FLAIR magnetic resonance.
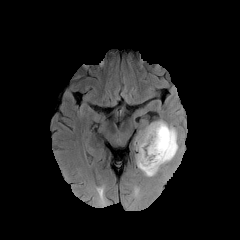
T1-weighted MRI.
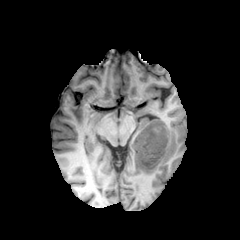
Post-contrast T1-weighted magnetic resonance.
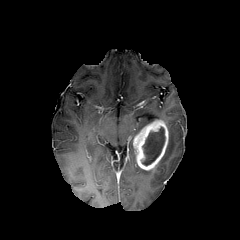
T2-weighted MRI.
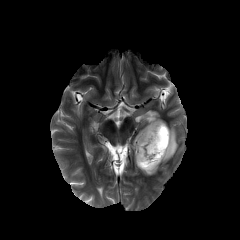
Head | Image size 240x240
Edema: bounding box box(135, 121, 178, 176).
Enhancing tumor: bounding box box(132, 120, 169, 169).
Non-enhancing tumor core: bounding box box(142, 127, 165, 165).